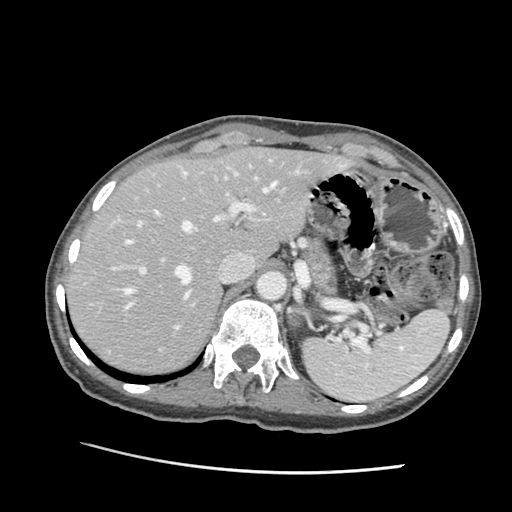 CT image
The pancreas is at x1=305, y1=236, x2=335, y2=294.